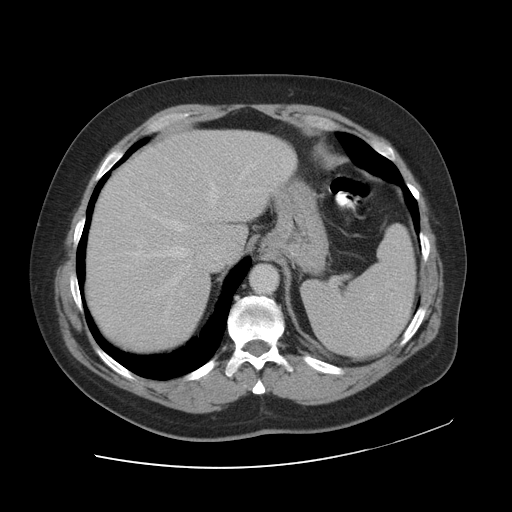

CT slice.
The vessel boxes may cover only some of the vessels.
hepatic vessel: 258:155:262:161, 182:260:191:269, 139:200:146:206, 267:145:273:148, 250:178:251:180, 152:215:155:218, 163:277:176:287, 145:246:192:257, 238:162:256:182, 167:298:173:308, 133:251:142:255, 209:183:217:202, 163:220:188:230 | liver tumor: 180:170:196:186